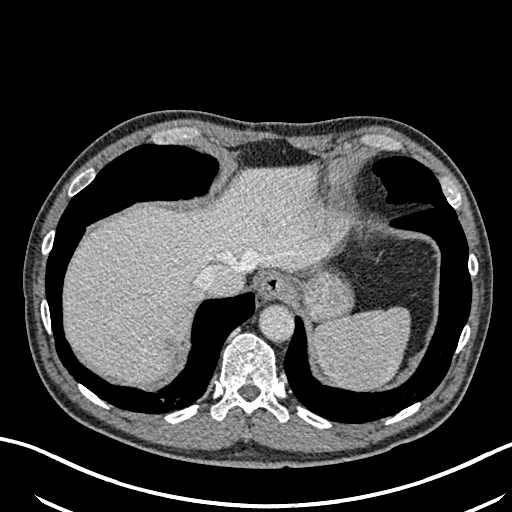
CT image.
{
  "liver_lesion": [
    {"x1": 262, "y1": 219, "x2": 268, "y2": 226},
    {"x1": 165, "y1": 337, "x2": 175, "y2": 353}
  ],
  "liver": [
    {"x1": 63, "y1": 163, "x2": 322, "y2": 382}
  ]
}